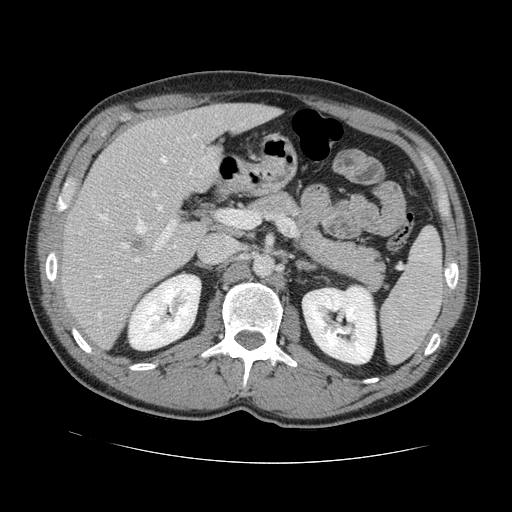
Computed tomography. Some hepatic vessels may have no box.
liver tumor: region(130, 235, 147, 250) | [15/22] hepatic vessel: region(179, 183, 183, 189); region(161, 156, 166, 162); region(136, 218, 145, 233); region(157, 205, 161, 210); region(189, 167, 192, 173); region(186, 227, 189, 230); region(192, 134, 196, 137); region(125, 279, 128, 282); region(97, 214, 106, 219); region(120, 243, 127, 248); region(95, 275, 100, 277); region(151, 191, 155, 196); region(134, 258, 140, 260); region(97, 312, 100, 319); region(120, 193, 129, 196)